Slice 73/155, Head
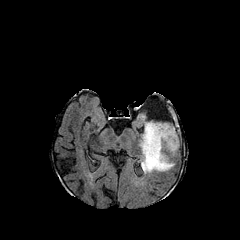
FLAIR MRI.
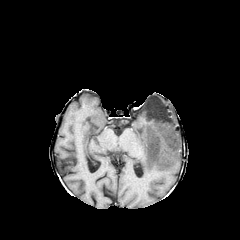
T1-weighted magnetic resonance.
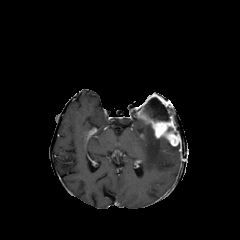
Same slice, post-contrast T1-weighted MRI.
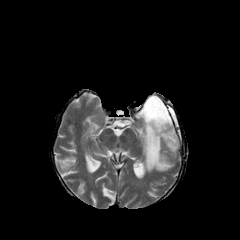
T2-weighted MR of the same slice.
Findings:
• enhancing tumor: 139,111,179,146
• non-enhancing tumor core: 156,134,181,149; 143,94,173,121
• edema: 133,120,179,173